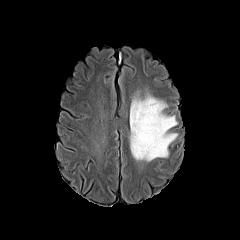
FLAIR magnetic resonance.
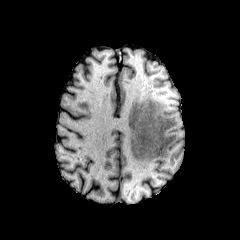
Same slice, T1-weighted MR image.
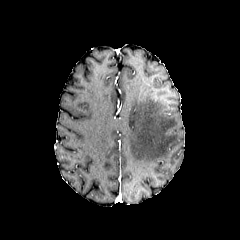
Same slice, post-contrast T1-weighted MR image.
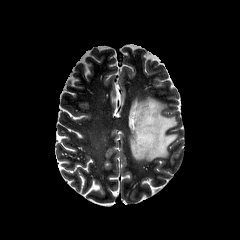
T2-weighted MR.
240x240 px.
edema: region(129, 95, 177, 162)